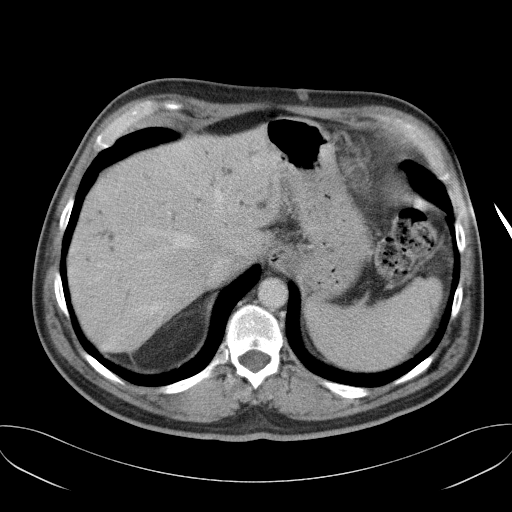

CT slice. Liver. 512x512.
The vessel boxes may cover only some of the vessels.
Hepatic vessel at [214,202,223,212], [154,231,161,234], [154,246,167,255], [138,303,159,310], [210,258,230,280], [166,233,192,247].